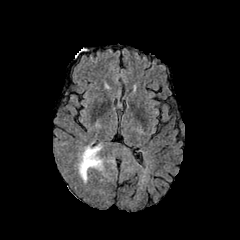
FLAIR MR image.
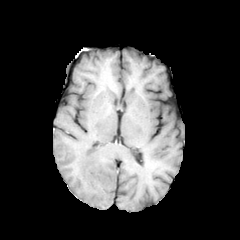
T1-weighted MR.
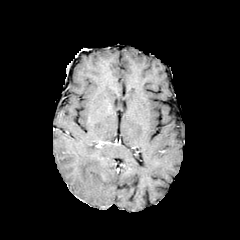
Post-contrast T1-weighted MR image.
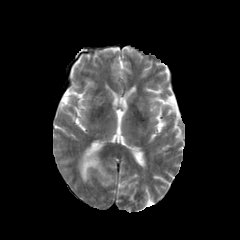
T2-weighted MR image of the same slice.
The edema is at region(79, 146, 103, 181).